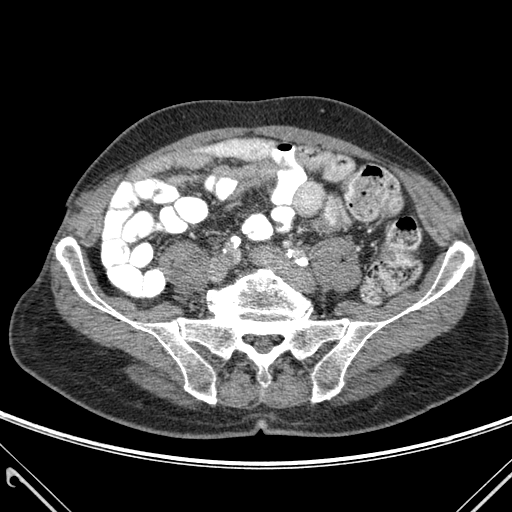

512x512; CT image

Bone at x1=55 y1=237 x2=474 y2=403.